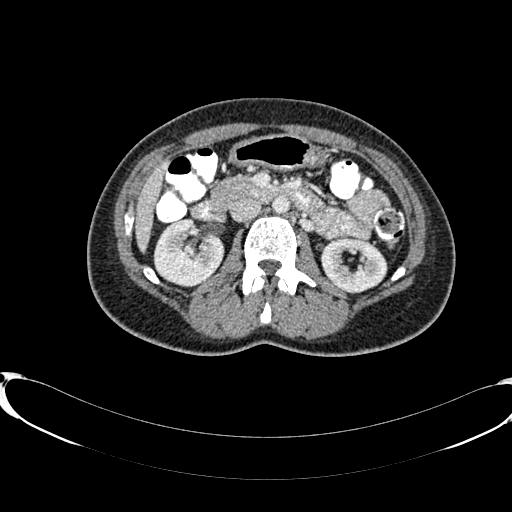 CT slice. 512x512.

Segmented structures:
* liver: (x1=134, y1=162, x2=166, y2=250)
* kidney: (x1=155, y1=220, x2=222, y2=284), (x1=322, y1=240, x2=385, y2=291)